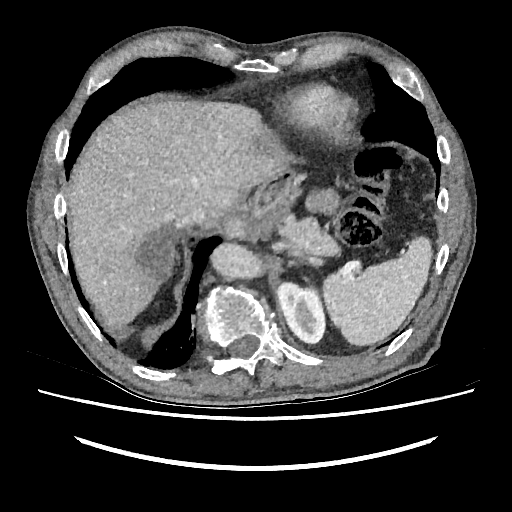

Liver. CT slice. <segmentation>
  <liver>69, 101, 291, 329</liver>
  <kidney>278, 283, 324, 342</kidney>
  <hepatic_lesion>122, 222, 176, 289; 249, 129, 279, 157</hepatic_lesion>
</segmentation>